CT image. Image size 512x512.

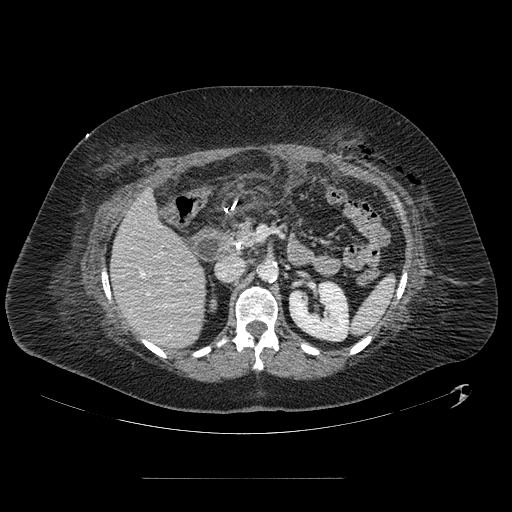

Segmented structures:
• pancreatic tumor: (x1=241, y1=230, x2=256, y2=242)
• pancreas: (x1=226, y1=220, x2=257, y2=251)